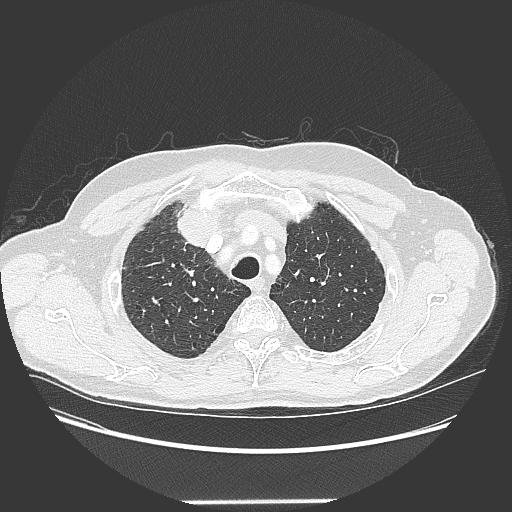 Lung | CT slice
* lung tumor: 175:203:209:247